Slice index 121 | CT 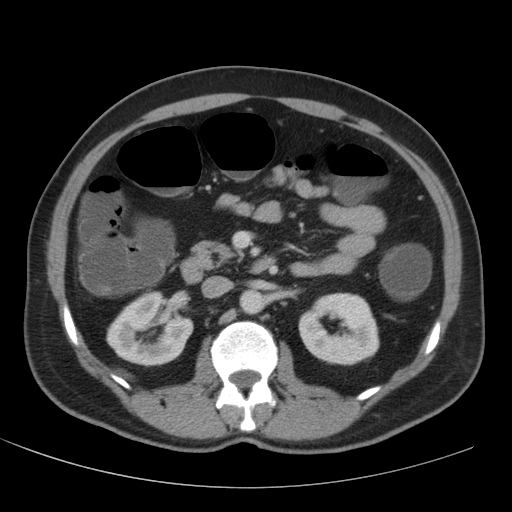

2 kidney regions are located at rect(107, 292, 192, 365); rect(299, 293, 378, 364).